FLAIR magnetic resonance.
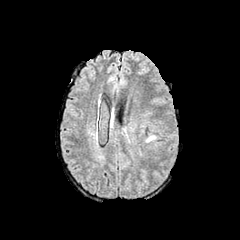
T1-weighted magnetic resonance.
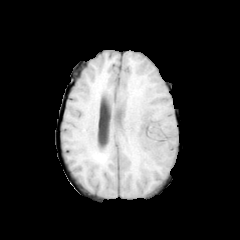
Post-contrast T1-weighted magnetic resonance.
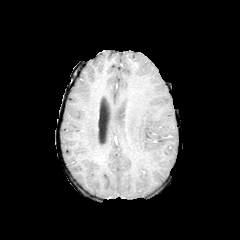
T2-weighted MRI.
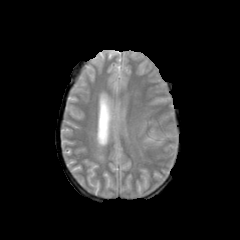
240x240 px
{
  "edema": [
    "l=146, t=132, r=157, b=142"
  ]
}